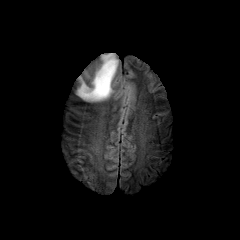
FLAIR MR image.
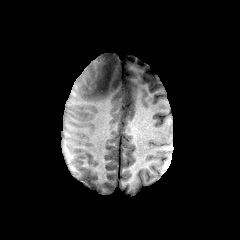
T1-weighted MRI.
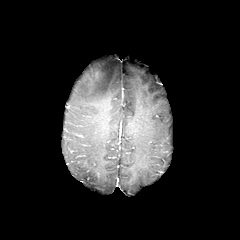
Post-contrast T1-weighted MR of the same slice.
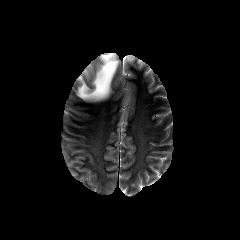
T2-weighted magnetic resonance.
Head.
Edema: bounding box 77:53:118:101.